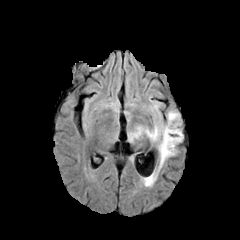
FLAIR MR image.
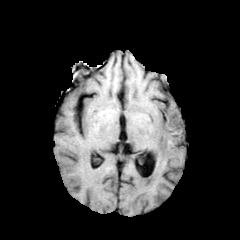
Same slice, T1-weighted MRI.
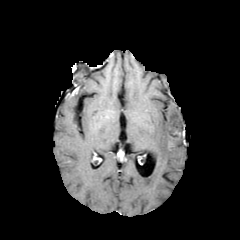
Post-contrast T1-weighted MR image.
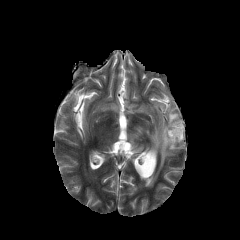
T2-weighted MRI of the same slice.
Findings:
• edema: (x1=127, y1=101, x2=183, y2=187)